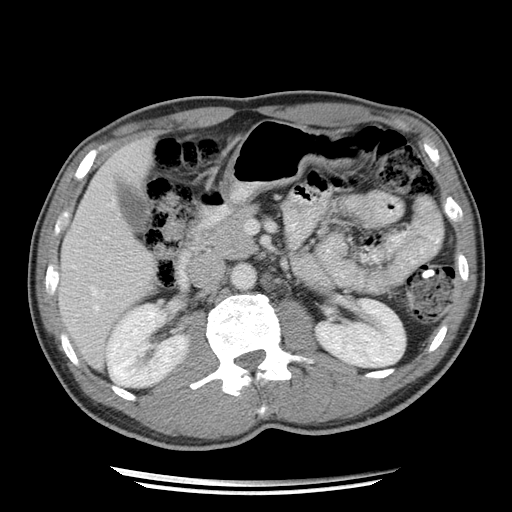
Abdomen, CT slice

pancreas:
  - <bbox>207, 205, 256, 258</bbox>